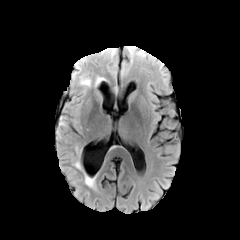
FLAIR MRI.
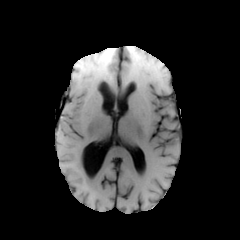
T1-weighted MRI.
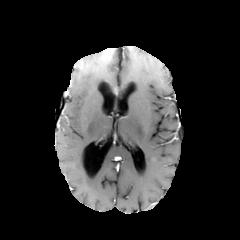
Post-contrast T1-weighted magnetic resonance.
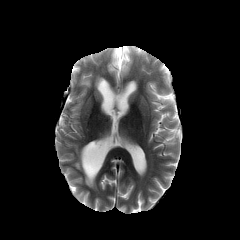
T2-weighted magnetic resonance of the same slice.
240x240
3 edema regions appear at x1=79 y1=74 x2=91 y2=85, x1=84 y1=174 x2=95 y2=188, x1=110 y1=51 x2=117 y2=65.